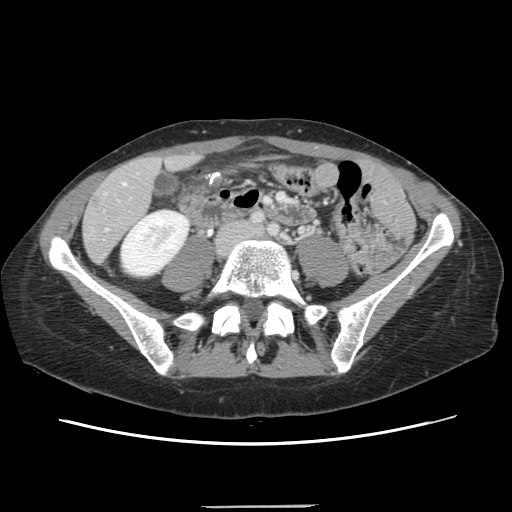

CT image.
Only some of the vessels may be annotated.
2 hepatic vessel regions are bounded by 105:228:106:230, 122:183:126:185.